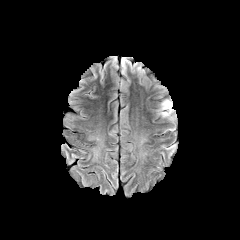
FLAIR magnetic resonance.
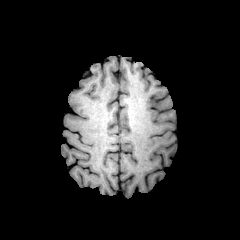
T1-weighted MR image of the same slice.
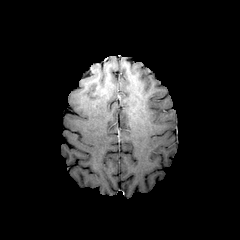
Same slice, post-contrast T1-weighted MR.
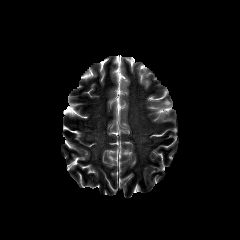
T2-weighted MR image.
Head. Image size 240x240.
- edema: bbox=[158, 99, 173, 118]